CT slice. 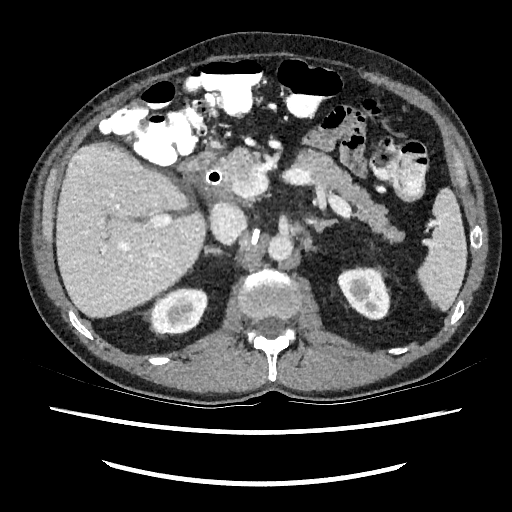 Kidney — 152,290,206,332; 339,269,388,317.
Liver — 56,144,206,317.
Hepatic lesion — 106,144,113,151.